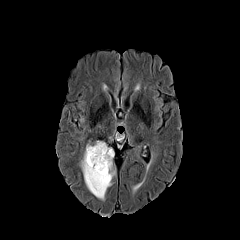
FLAIR MRI.
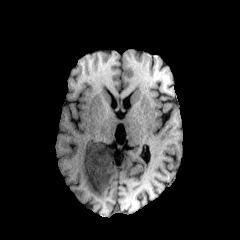
T1-weighted MR image.
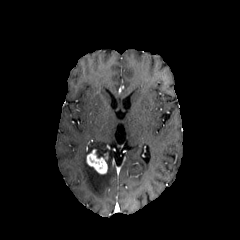
Post-contrast T1-weighted MR.
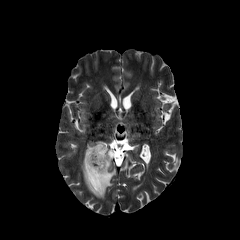
Same slice, T2-weighted MRI.
240x240.
Segmented structures:
- non-enhancing tumor core: 96, 143, 113, 160
- edema: 87, 140, 104, 153; 78, 152, 115, 200
- enhancing tumor: 86, 149, 108, 174